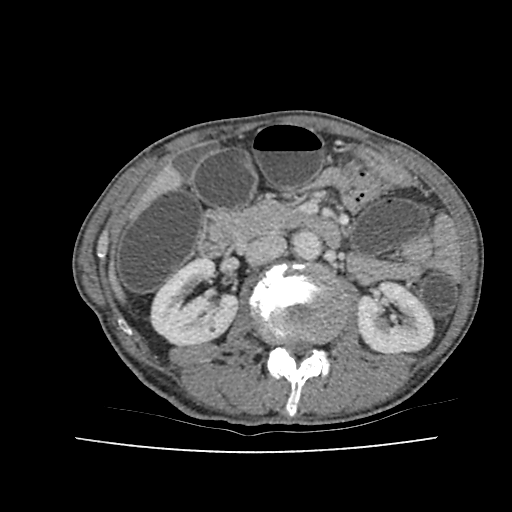
CT slice
Liver — <bbox>145, 172, 175, 202</bbox>.
Kidney — <bbox>358, 283, 432, 352</bbox>, <bbox>152, 259, 236, 344</bbox>.